Brain | Slice 88/155 | Image width 240 mm
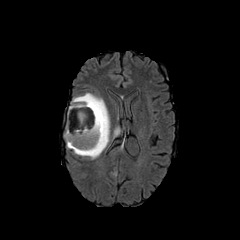
FLAIR MRI.
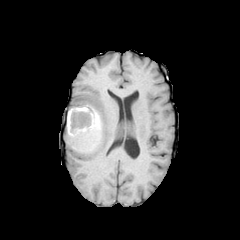
Same slice, T1-weighted MR image.
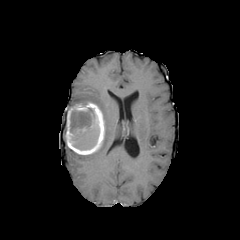
Post-contrast T1-weighted magnetic resonance of the same slice.
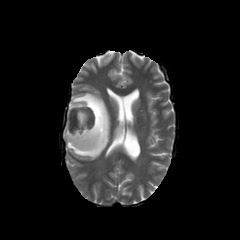
Same slice, T2-weighted MR image.
edema: region(69, 93, 110, 160); region(113, 127, 121, 138) | non-enhancing tumor core: region(70, 108, 98, 148) | enhancing tumor: region(80, 135, 90, 145); region(64, 102, 104, 154)